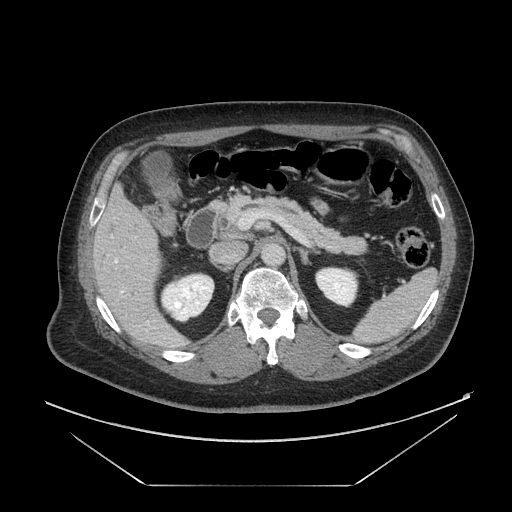
CT scan slice
The pancreas is located at <bbox>210, 195, 367, 255</bbox>.